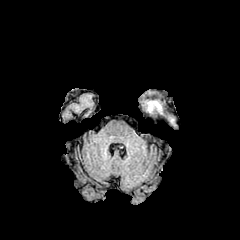
FLAIR magnetic resonance.
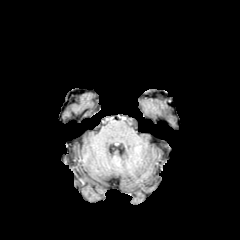
Same slice, T1-weighted MR image.
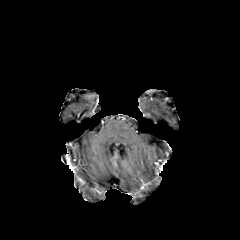
Same slice, post-contrast T1-weighted MR.
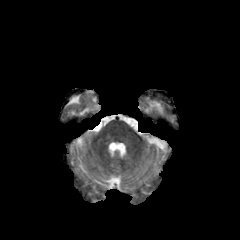
T2-weighted magnetic resonance of the same slice.
240x240 px. Head.
The edema lies within box=[147, 101, 162, 113].